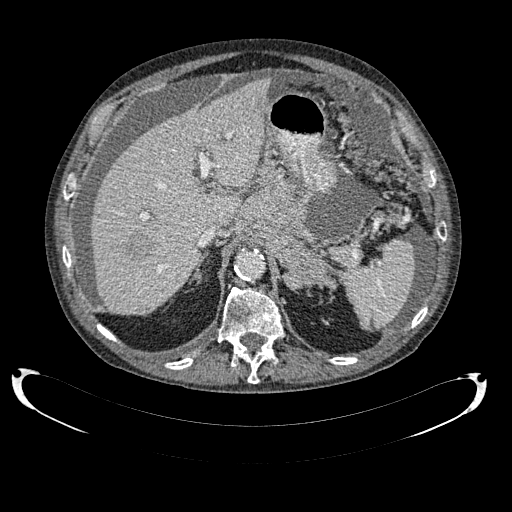
CT scan slice
The liver appears at bbox(91, 78, 270, 314). The focal liver lesion is bounded by bbox(123, 234, 151, 261).